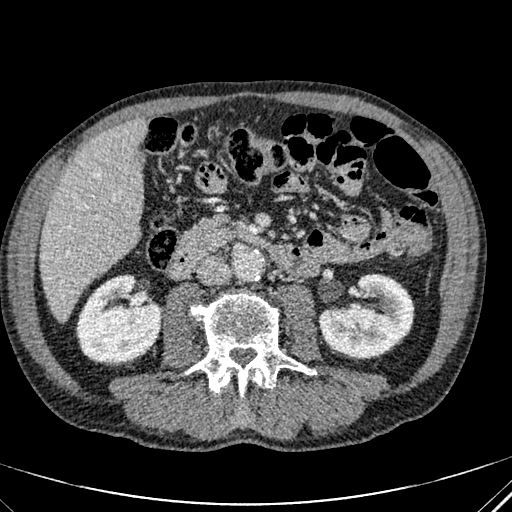 Abdomen; CT
Segmented structures:
* liver: (x1=40, y1=119, x2=144, y2=319)
* kidney: (x1=320, y1=275, x2=412, y2=356), (x1=77, y1=276, x2=159, y2=361)